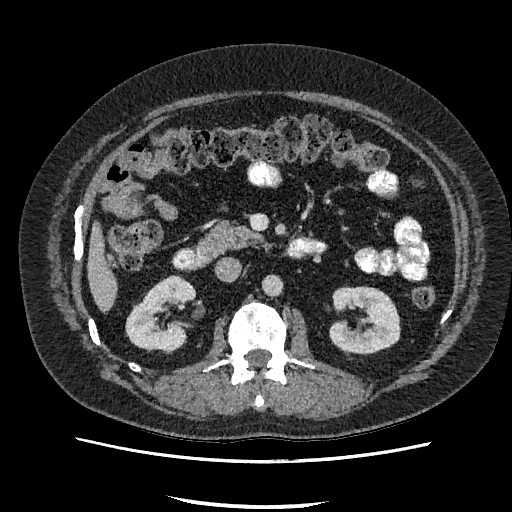

CT

The liver is at bbox(88, 223, 116, 310). 2 kidney regions appear at bbox(330, 288, 398, 352); bbox(126, 277, 194, 349).